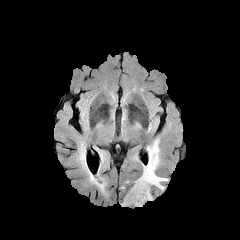
FLAIR MR image.
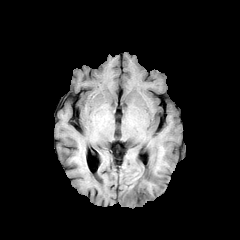
Same slice, T1-weighted MR.
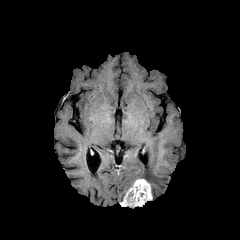
Post-contrast T1-weighted magnetic resonance of the same slice.
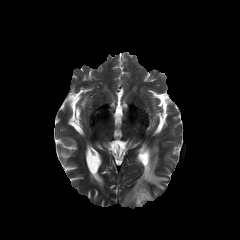
T2-weighted MR image.
edema:
  - {"x1": 138, "y1": 138, "x2": 168, "y2": 190}
enhancing_tumor:
  - {"x1": 121, "y1": 178, "x2": 152, "y2": 206}